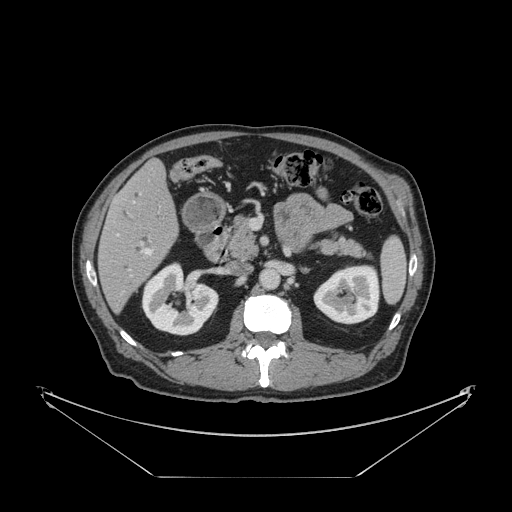
CT | Liver

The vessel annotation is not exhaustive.
hepatic_vessel:
  - l=117, t=234, r=118, b=235
  - l=142, t=246, r=150, b=254
  - l=140, t=243, r=142, b=245
  - l=128, t=269, r=130, b=270